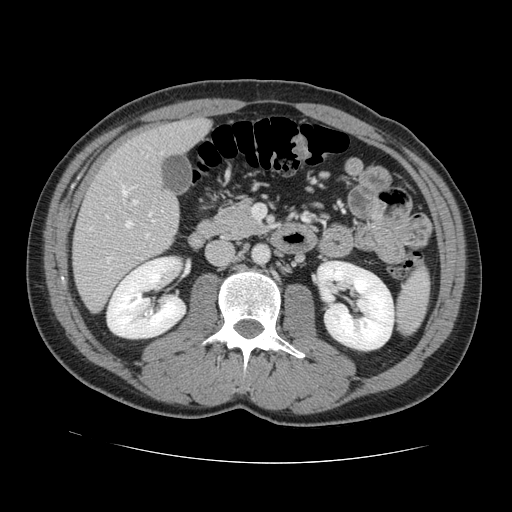
CT slice | 512x512

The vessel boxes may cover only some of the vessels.
10 hepatic vessel regions are located at <box>108,265,109,271</box>, <box>145,234,148,238</box>, <box>160,152,162,153</box>, <box>122,186,134,197</box>, <box>107,257,111,262</box>, <box>106,198,111,198</box>, <box>125,221,132,227</box>, <box>106,215,107,217</box>, <box>132,201,137,204</box>, <box>149,212,155,222</box>.